Image width 360 mm; CT image; Image size 512x512; Slice 267 of 343

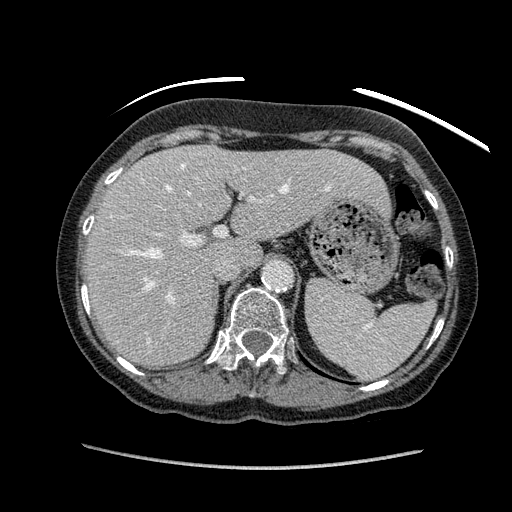 liver:
  - rect(84, 145, 386, 365)